Image size 512x512 | CT image | Abdomen | Slice index 54
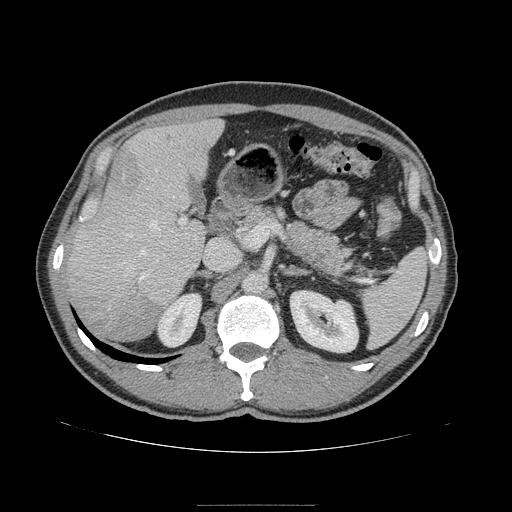

Segmented structures:
• pancreas: (left=239, top=207, right=350, bottom=277)
• pancreatic tumor: (left=311, top=250, right=330, bottom=267)